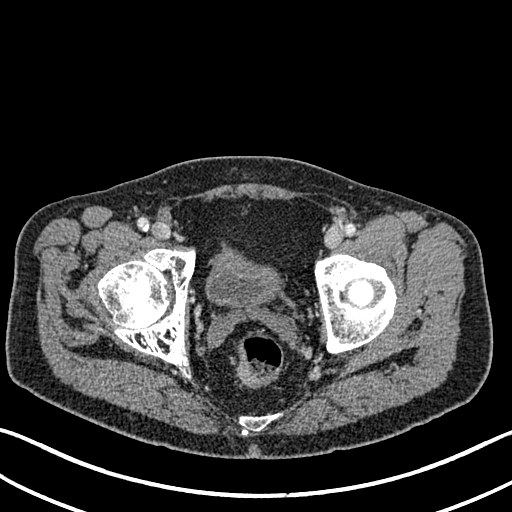
Computed tomography; Lower abdomen

<segmentation>
  <urinary_bladder>(x1=206, y1=248, x2=282, y2=306)</urinary_bladder>
</segmentation>